MRI slice, Hippocampus
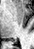 <segmentation>
  <posterior_hippocampus>l=11, t=39, r=15, b=42</posterior_hippocampus>
</segmentation>